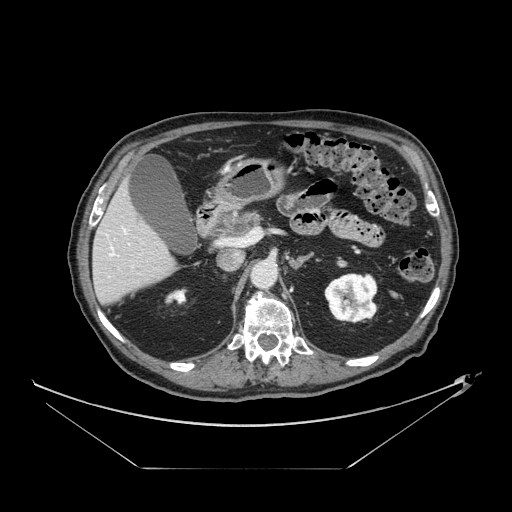
CT
The pancreas is bounded by 218,214,260,237. The pancreatic tumor is at 235,223,244,232.